CT image | 512x512

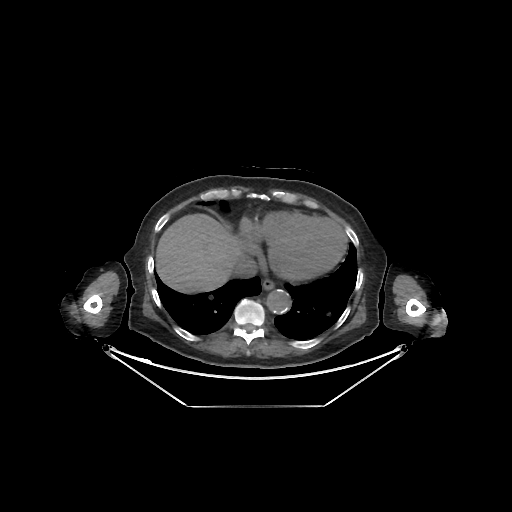
Liver: bounding box 156, 214, 247, 291.
Bone: bounding box 234, 299, 264, 344; 406, 298, 425, 317; 292, 340, 318, 348; 175, 328, 196, 340; 356, 271, 362, 289; 83, 294, 102, 313; 337, 308, 349, 326; 152, 289, 160, 306; 148, 257, 153, 272; 346, 228, 358, 244; 155, 215, 167, 230.
Lung: bounding box 274, 243, 357, 340; 197, 200, 231, 214; 154, 270, 261, 334.